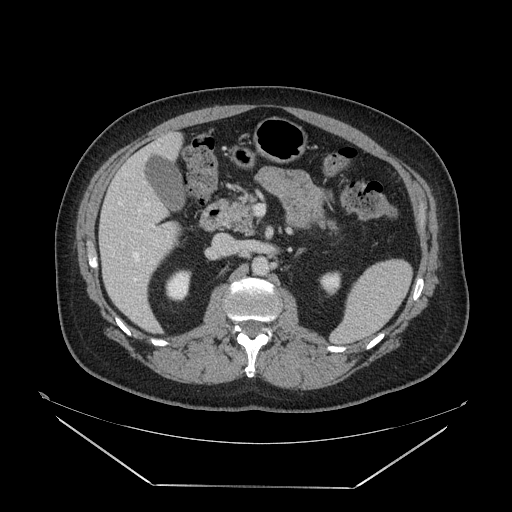
CT.

Segmented structures:
- pancreas: bbox(227, 200, 251, 228); bbox(319, 221, 334, 228)